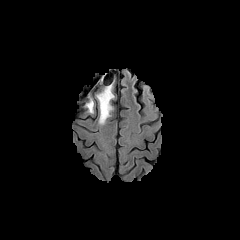
FLAIR MR image.
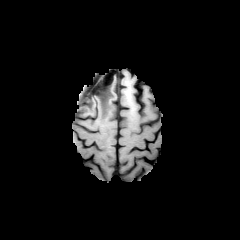
T1-weighted MR.
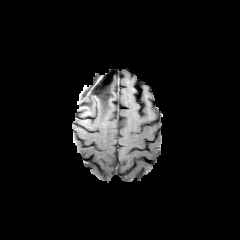
Post-contrast T1-weighted magnetic resonance.
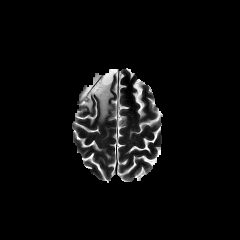
Same slice, T2-weighted magnetic resonance.
Brain
Edema at box(86, 78, 113, 124).
Non-enhancing tumor core at box(84, 92, 91, 106).